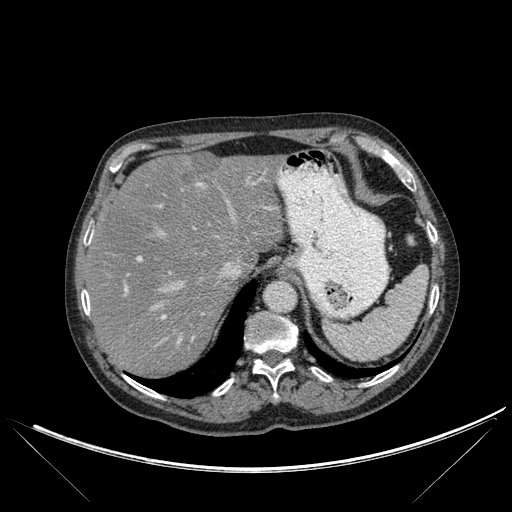 Computed tomography
Annotated regions:
* bone: 244:312:297:353, 253:359:294:390, 123:375:162:398, 365:366:398:386, 213:379:233:395, 430:286:438:312, 84:230:92:244, 311:367:331:381, 427:223:437:242, 382:151:415:190, 81:290:89:314
* liver: 87:153:283:378
* lung: 303:333:400:377, 131:280:256:397
* focal liver lesion: 183:153:220:181